MRI. Field of view 33 mm wide, 1.00 mm slice spacing. 33x50 px.

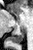 posterior hippocampus: (9, 32, 23, 42)